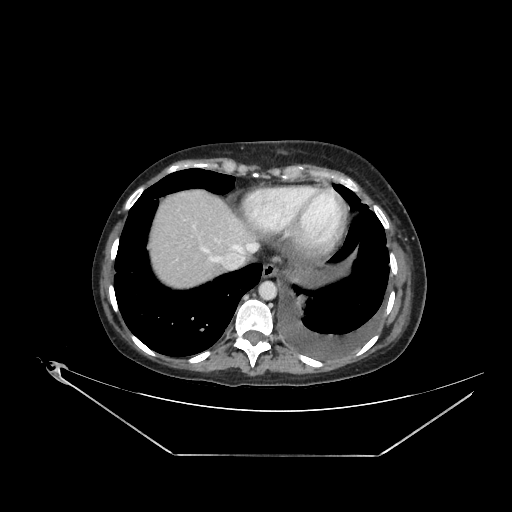
Image size 512x512 | CT scan slice | Abdomen
The liver is at [x1=154, y1=192, x2=262, y2=289].